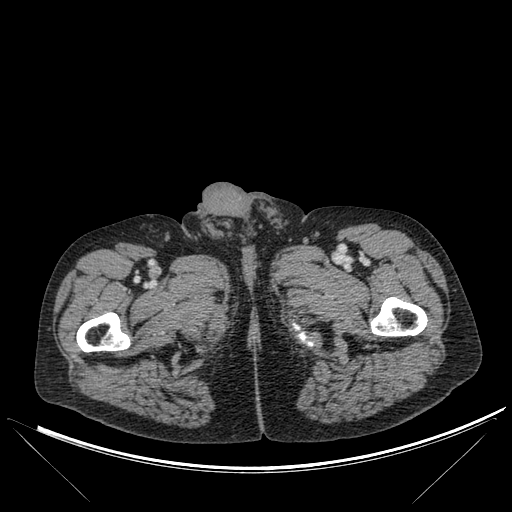
512x512 | CT slice

bone: (left=76, top=312, right=130, bottom=352), (left=285, top=317, right=319, bottom=346), (left=371, top=297, right=427, bottom=336)